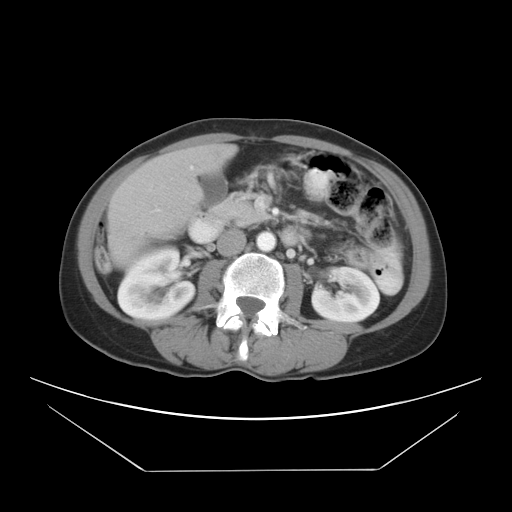
CT scan slice. Abdomen. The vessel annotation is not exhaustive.
The liver tumor appears at bbox(117, 223, 123, 232). 5 hepatic vessel regions appear at bbox(151, 208, 158, 211); bbox(148, 185, 151, 190); bbox(184, 194, 186, 197); bbox(189, 166, 190, 168); bbox(111, 235, 112, 237).